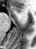
MR image | Hippocampus

Anterior hippocampus at (11,7,20,11).